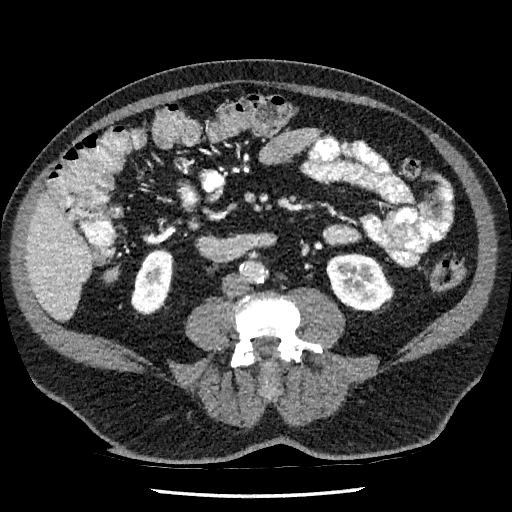
Liver. CT.
Kidney = <bbox>327, 254, 391, 309</bbox>, <bbox>132, 251, 171, 312</bbox>.
Liver = <bbox>26, 192, 91, 319</bbox>.